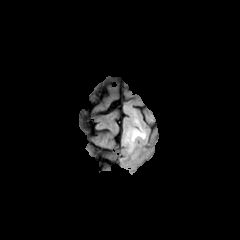
FLAIR magnetic resonance.
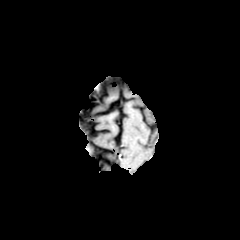
T1-weighted magnetic resonance of the same slice.
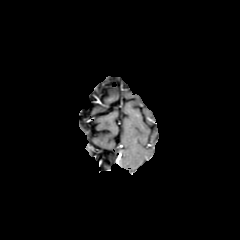
Post-contrast T1-weighted MRI.
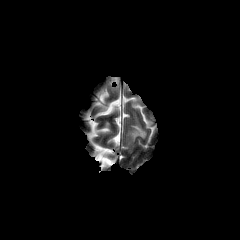
T2-weighted MRI.
240x240. Brain.
edema:
  - <box>124,114,146,151</box>